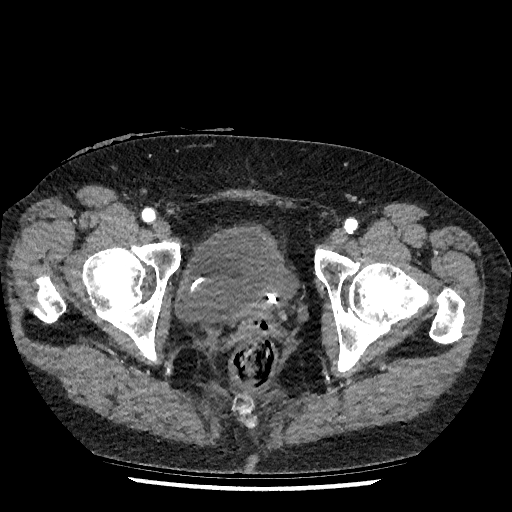
512x512, CT

urinary_bladder:
  - 173:223:296:328